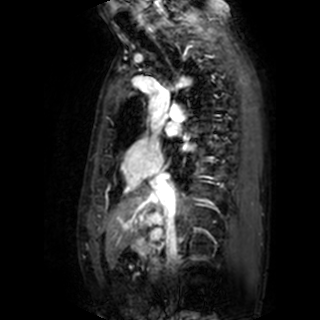

MR. 320x320 px. Cardiac.
Left atrium — [184,144,195,150], [165,125,176,135].